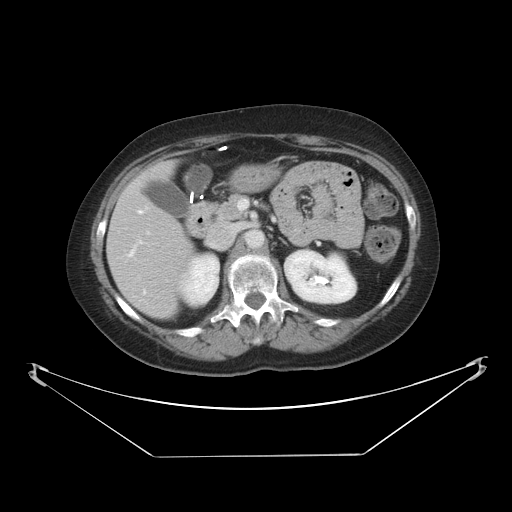 CT. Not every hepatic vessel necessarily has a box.
hepatic vessel: 143 291 145 293, 139 210 142 213, 139 241 141 242, 129 247 135 256